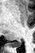
35x53 px | MRI

Posterior hippocampus = <box>12,41,21,47</box>.